FLAIR magnetic resonance.
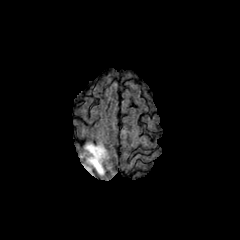
T1-weighted MR image.
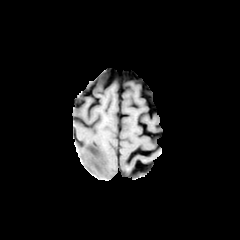
Post-contrast T1-weighted MRI.
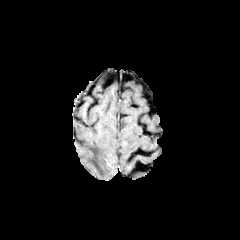
T2-weighted MR.
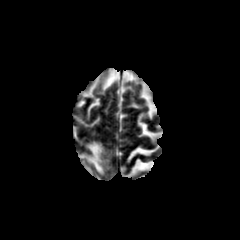
Image size 240x240, Head
edema: [80,142,111,175]